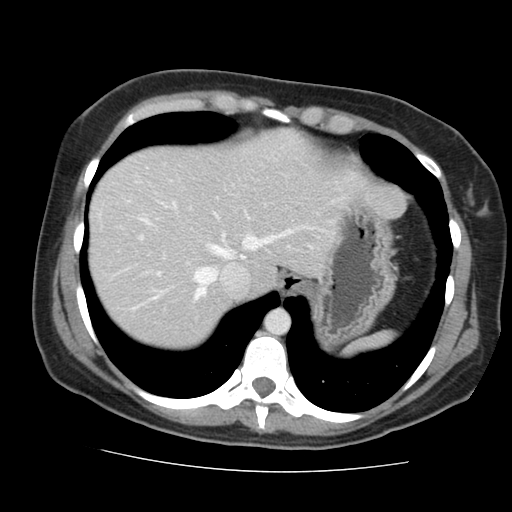
Abdomen, Computed tomography

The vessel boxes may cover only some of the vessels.
hepatic_vessel:
  - 244:237:276:248
  - 152:297:155:299
  - 139:237:141:238
  - 195:268:216:299